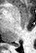 36x53, MR image
Posterior hippocampus — [14,45,19,46].